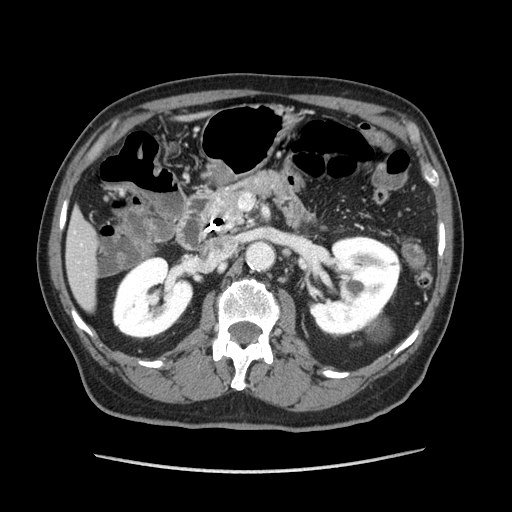

CT image | 512x512 px
<segmentation>
  <pancreas><box>217,171,287,224</box></pancreas>
</segmentation>